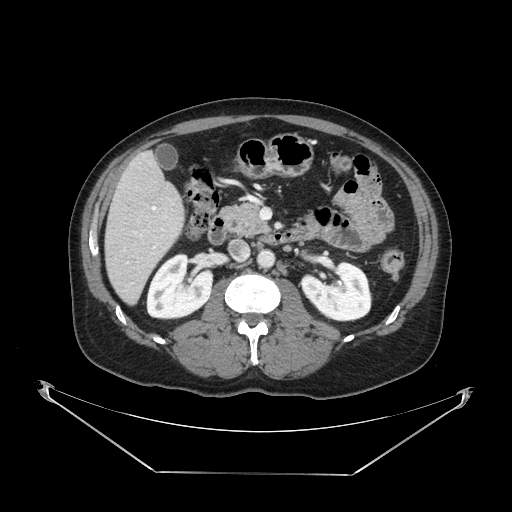
CT; Abdomen

Segmented structures:
* pancreas: rect(221, 202, 269, 235)